Image width 496 mm. CT. 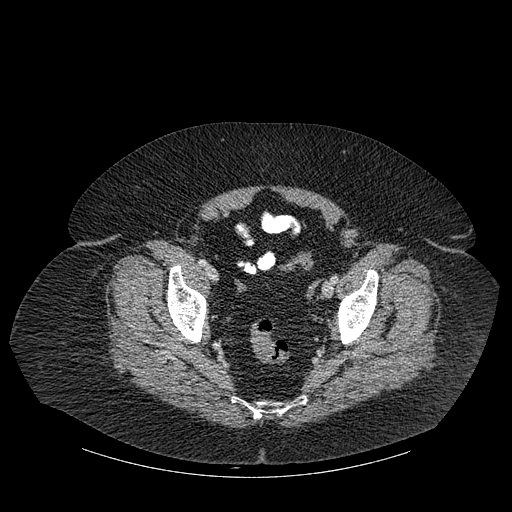

Bone: 167, 265, 206, 342; 231, 396, 306, 418; 338, 270, 378, 343.